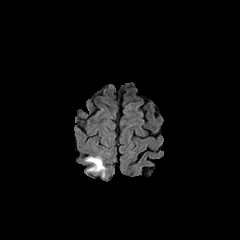
FLAIR MRI.
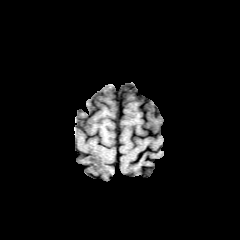
T1-weighted MR image.
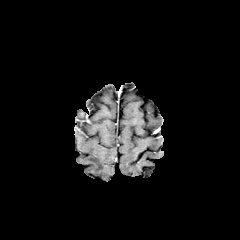
Post-contrast T1-weighted MR image.
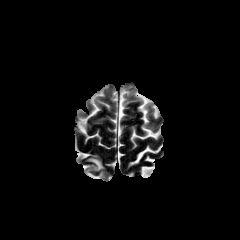
T2-weighted magnetic resonance.
The edema is located at (85,154,106,177).